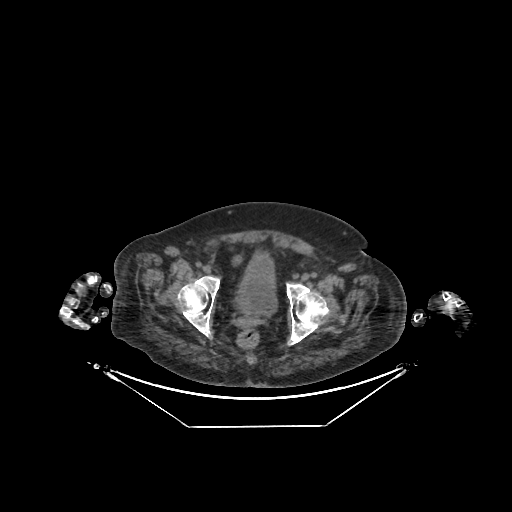
CT
* urinary bladder: box=[233, 252, 277, 317]